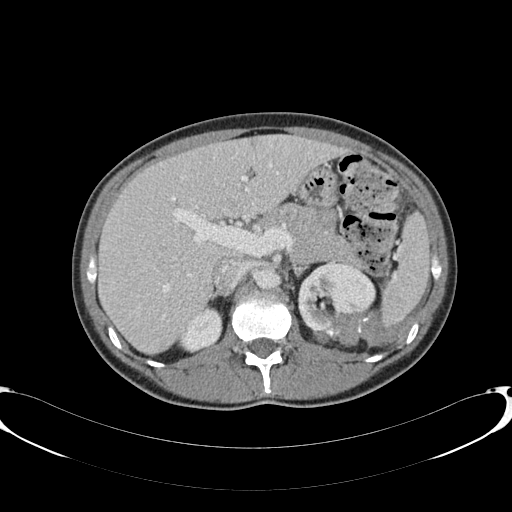 Computed tomography. 512x512.
2 kidney regions are located at 299,262,374,344; 182,310,220,349. The liver lies within 98,136,344,353.